Head, 240x240 px, Slice 126 of 155
FLAIR MRI.
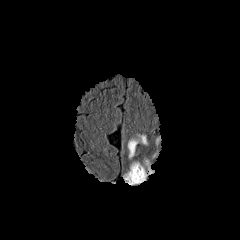
T1-weighted MRI.
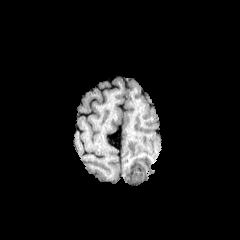
Post-contrast T1-weighted MR.
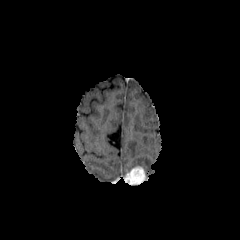
T2-weighted MR.
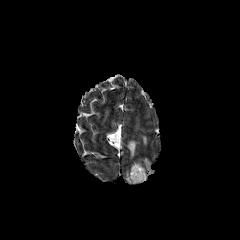
Edema: bounding box <bbox>145, 160, 154, 174</bbox>, <bbox>128, 135, 147, 157</bbox>.
Enhancing tumor: bounding box <bbox>124, 166, 145, 185</bbox>.